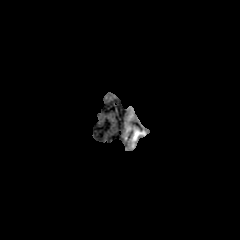
FLAIR MR.
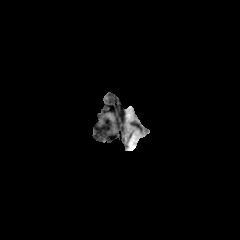
T1-weighted MR image.
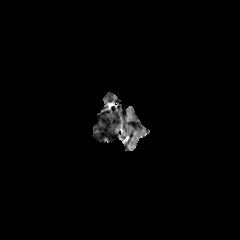
Post-contrast T1-weighted MRI.
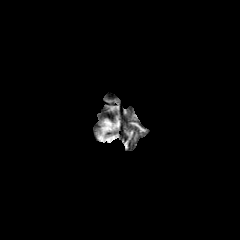
T2-weighted MRI.
edema: region(126, 124, 147, 141)